FLAIR MR image.
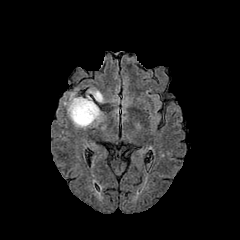
T1-weighted MR.
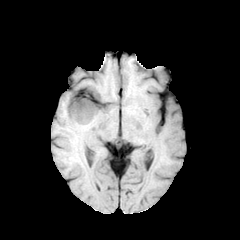
Post-contrast T1-weighted MR.
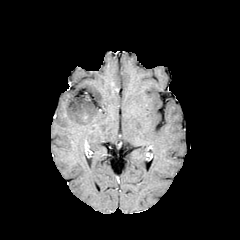
T2-weighted MR.
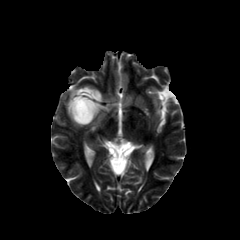
Brain
Edema — {"x1": 64, "y1": 88, "x2": 103, "y2": 127}.